Head
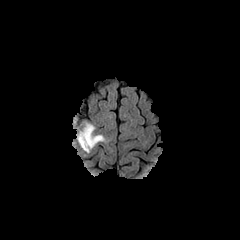
FLAIR MR.
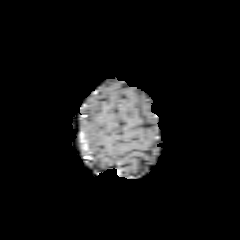
T1-weighted magnetic resonance of the same slice.
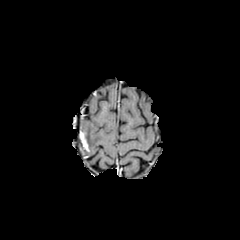
Post-contrast T1-weighted MR.
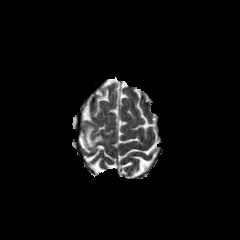
T2-weighted MR image.
The enhancing tumor is located at bbox=[80, 132, 89, 151]. The edema is bounded by bbox=[81, 123, 104, 151].